Image size 512x512, Computed tomography
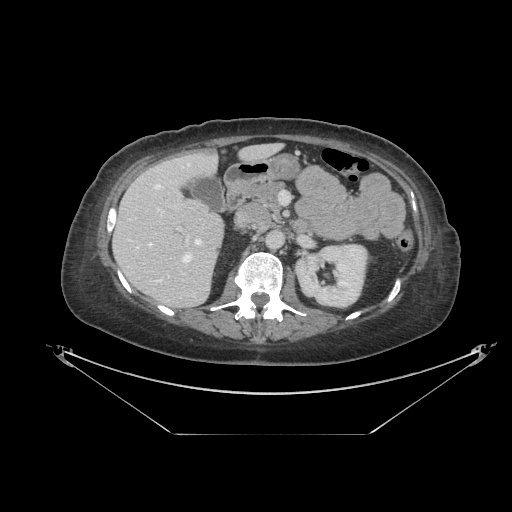

Pancreas: <bbox>250, 181, 285, 213</bbox>.